FLAIR MR.
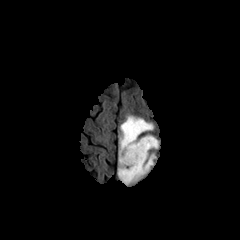
T1-weighted MR.
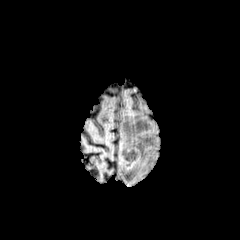
Post-contrast T1-weighted MRI.
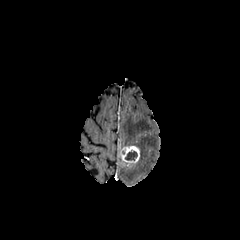
T2-weighted magnetic resonance.
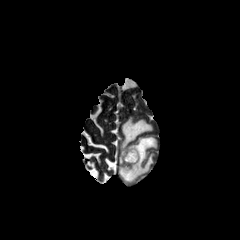
Head
The enhancing tumor lies within <box>118,146,140,166</box>. The non-enhancing tumor core lies within <box>124,151,137,160</box>. The edema is at <box>119,115,157,186</box>.